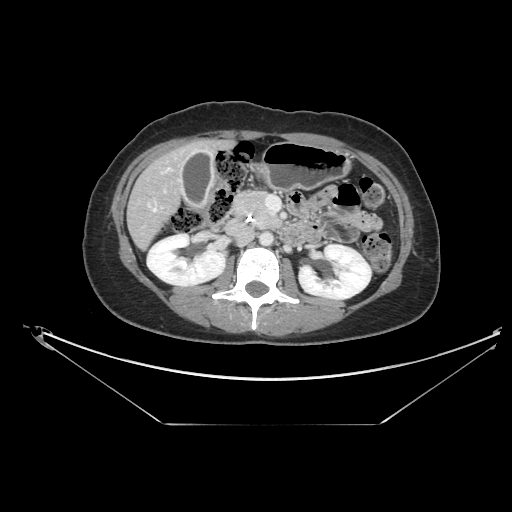 Computed tomography

* pancreas: [233,191,279,227]
* pancreatic tumor: [248,195,266,214]